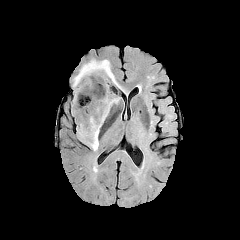
FLAIR magnetic resonance.
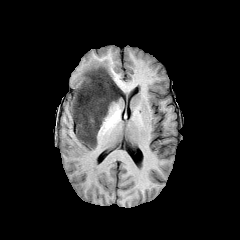
T1-weighted MRI.
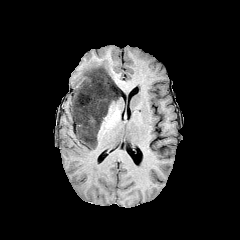
Post-contrast T1-weighted MR image.
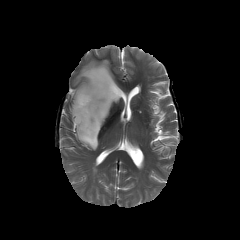
T2-weighted MRI of the same slice.
Brain, Image size 240x240
Segmented structures:
* edema: 82 82 103 97, 73 60 110 90
* non-enhancing tumor core: 71 66 120 148